FLAIR MRI.
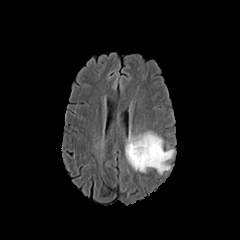
T1-weighted MR.
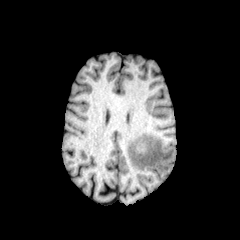
Post-contrast T1-weighted magnetic resonance.
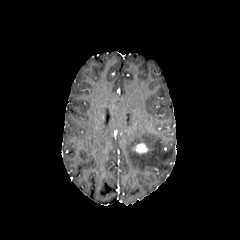
T2-weighted MRI.
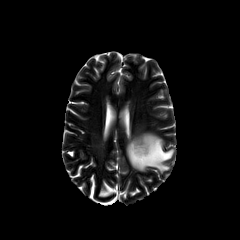
Brain.
edema: [126,132,174,173] | enhancing tumor: [135,142,151,154]